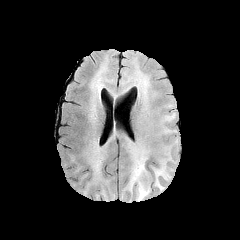
FLAIR MR.
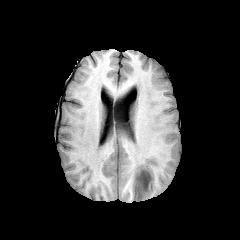
T1-weighted MR.
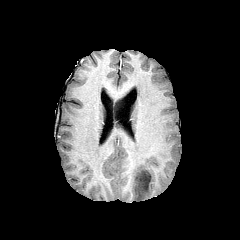
Post-contrast T1-weighted MR image.
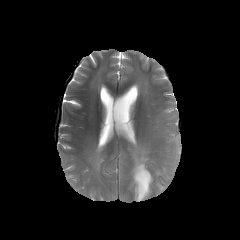
T2-weighted magnetic resonance of the same slice.
Brain
Non-enhancing tumor core = [x1=134, y1=170, x2=151, y2=192].
Edema = [x1=128, y1=147, x2=170, y2=192], [x1=136, y1=187, x2=151, y2=200], [x1=86, y1=146, x2=103, y2=174].